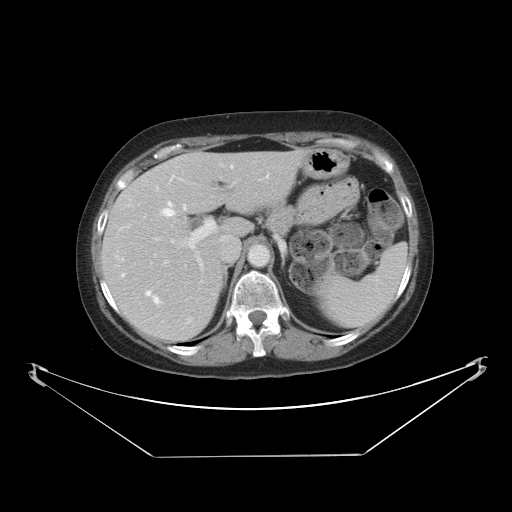
Abdomen. Image size 512x512. CT scan slice.
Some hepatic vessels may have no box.
Hepatic vessel at [x1=122, y1=273, x2=124, y2=276], [x1=121, y1=258, x2=123, y2=260], [x1=163, y1=202, x2=174, y2=215], [x1=146, y1=291, x2=151, y2=295], [x1=230, y1=166, x2=232, y2=168], [x1=189, y1=221, x2=213, y2=247], [x1=171, y1=240, x2=173, y2=242], [x1=153, y1=296, x2=158, y2=302], [x1=266, y1=175, x2=268, y2=177], [x1=183, y1=206, x2=185, y2=209].